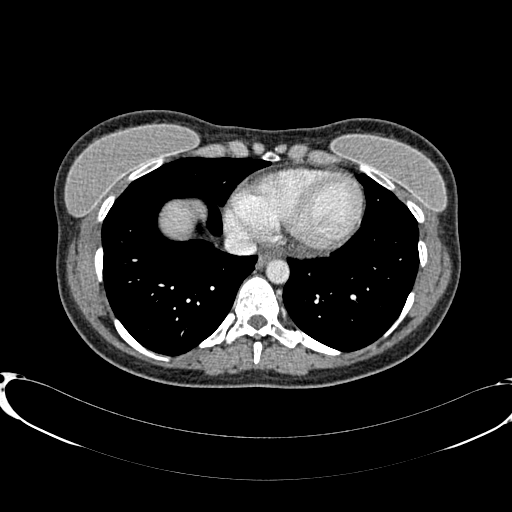 CT slice

The liver lies within <bbox>161, 202, 204, 236</bbox>.